Field of view 407x407 mm, CT

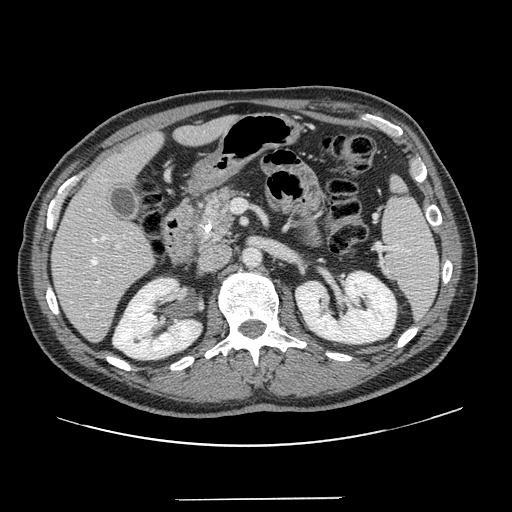 Pancreas at [178, 183, 249, 251].